CT slice. Liver. Image size 512x512. 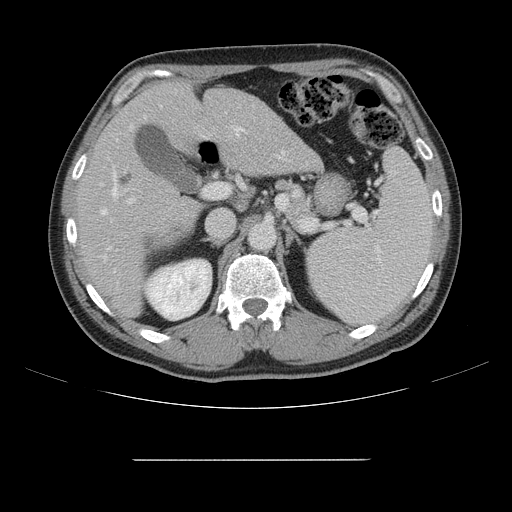

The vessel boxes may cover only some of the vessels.
<segmentation>
  <liver_tumor>x1=120 y1=173 x2=132 y2=186</liver_tumor>
  <hepatic_vessel>x1=107 y1=247 x2=111 y2=249, x1=103 y1=255 x2=106 y2=260, x1=160 y1=106 x2=161 y2=107, x1=233 y1=127 x2=243 y2=137, x1=111 y1=217 x2=112 y2=220, x1=101 y1=209 x2=107 y2=214, x1=277 y1=151 x2=284 y2=157, x1=130 y1=125 x2=133 y2=129, x1=100 y1=184 x2=103 y2=184, x1=128 y1=199 x2=134 y2=202, x1=112 y1=166 x2=117 y2=197</hepatic_vessel>
</segmentation>